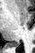 Medial temporal lobe, MR, Image size 35x53
posterior_hippocampus:
  - 12:43:18:47